Slice 87/155 | Computed tomography | Liver
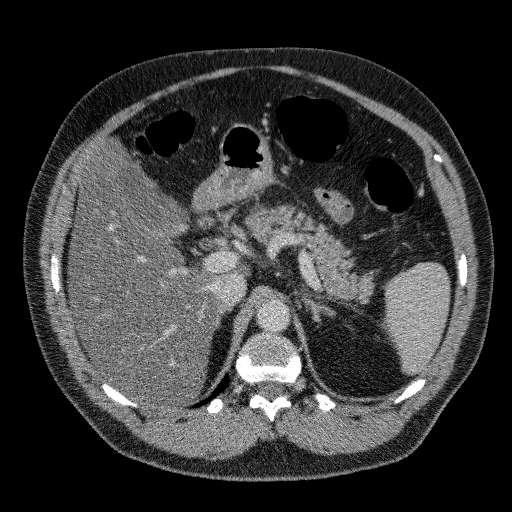 Annotated regions:
• liver: box=[68, 139, 251, 410]